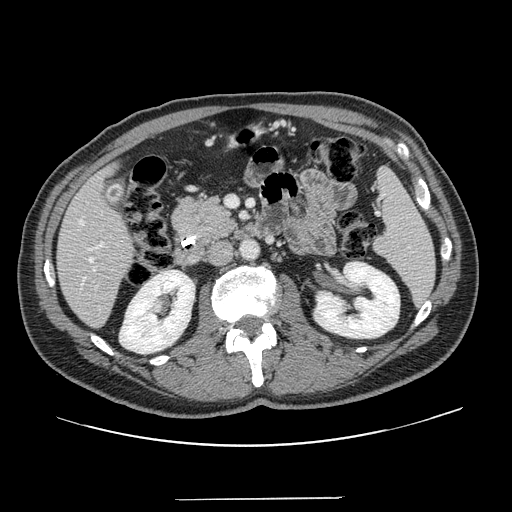
512x512; CT scan slice
The pancreas is at <box>170,193,239,247</box>. The pancreatic tumor appears at <box>195,198,231,244</box>.